Brain | Slice 105 of 155
FLAIR MR image.
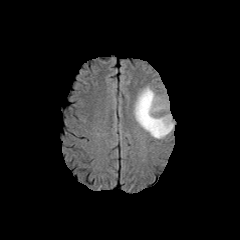
T1-weighted MR image.
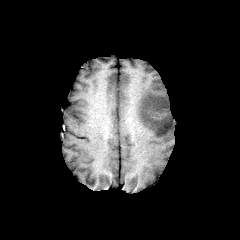
Post-contrast T1-weighted MR.
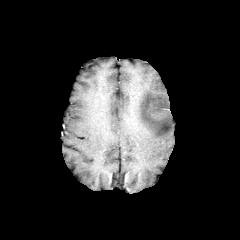
T2-weighted MRI.
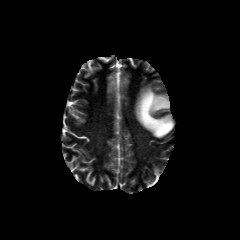
The edema is at [134, 85, 174, 139].